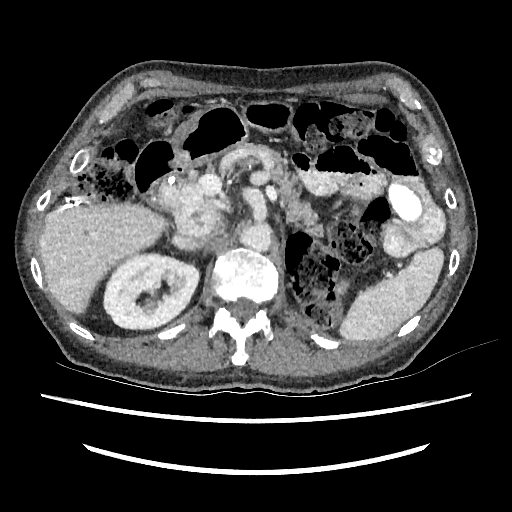

CT image; Liver
The kidney appears at rect(104, 254, 198, 328). The liver lies within rect(41, 204, 164, 311).